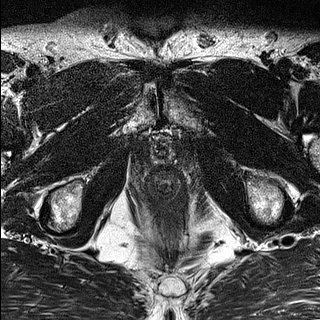
T2-weighted MR.
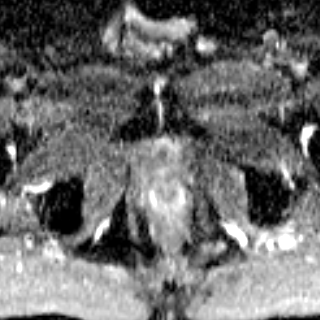
ADC MRI.
- prostate transition zone: rect(158, 142, 166, 150)
- prostate peripheral zone: rect(153, 143, 173, 164)